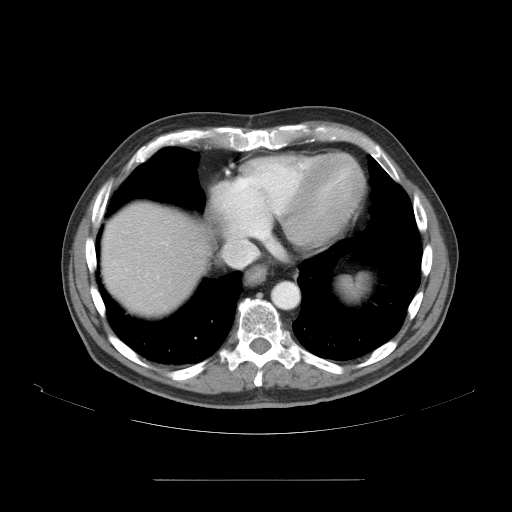 Image size 512x512; Abdomen; CT
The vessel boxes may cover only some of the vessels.
{
  "hepatic_vessel": [
    "220:182:241:235",
    "237:179:239:181",
    "226:240:255:266",
    "247:234:254:235"
  ]
}